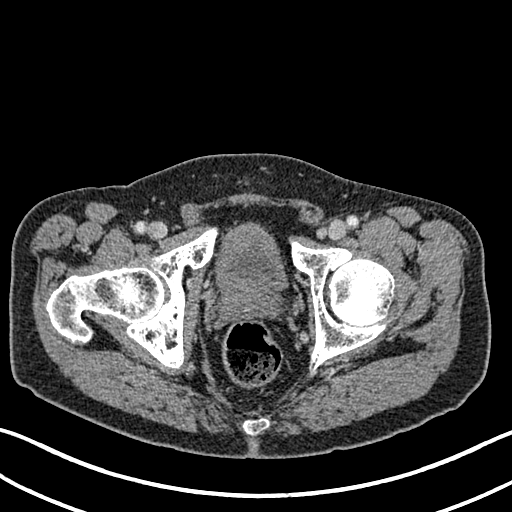
Lower abdomen, CT, Image size 512x512
urinary bladder: bbox=[215, 230, 287, 301]